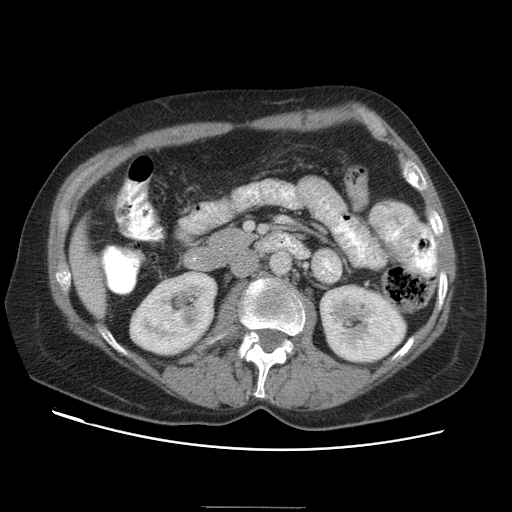

CT slice | 512x512
pancreas:
  - (left=197, top=226, right=255, bottom=271)